Slice index 469, CT slice, Abdomen

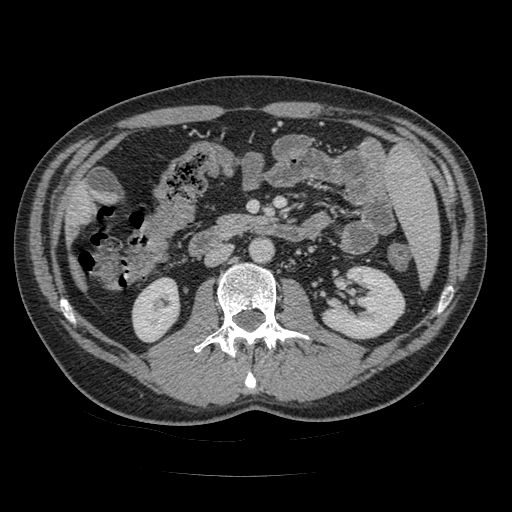

The pancreas appears at <bbox>219, 215, 264, 233</bbox>.